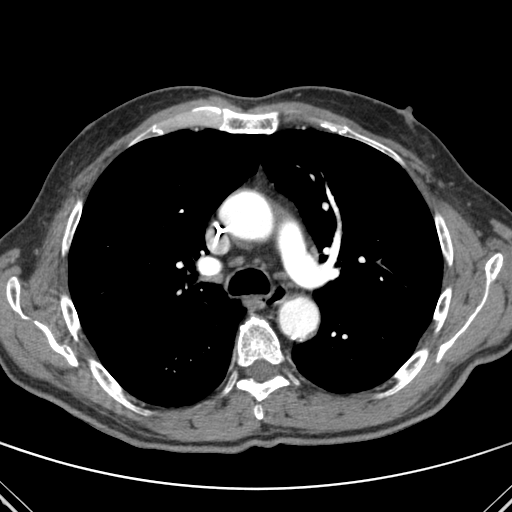

Thorax, CT slice

lung: (x1=68, y1=129, x2=442, y2=406) | bone: (x1=360, y1=136, x2=400, y2=160), (x1=237, y1=315, x2=283, y2=366), (x1=130, y1=125, x2=162, y2=144), (x1=195, y1=106, x2=277, y2=133), (x1=390, y1=349, x2=428, y2=393), (x1=224, y1=374, x2=289, y2=419), (x1=62, y1=201, x2=81, y2=253), (x1=434, y1=288, x2=451, y2=331), (x1=323, y1=123, x2=349, y2=134), (x1=436, y1=253, x2=502, y2=362), (x1=6, y1=277, x2=25, y2=318), (x1=89, y1=359, x2=135, y2=410), (x1=61, y1=295, x2=79, y2=339), (x1=435, y1=214, x2=452, y2=265), (x1=34, y1=320, x2=77, y2=366)